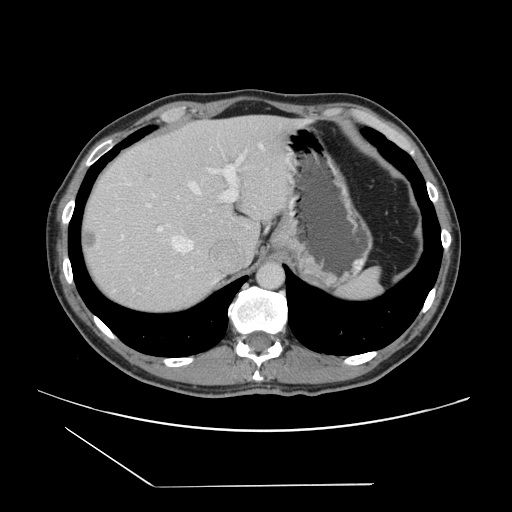
CT.

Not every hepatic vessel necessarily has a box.
liver tumor: x1=86, y1=229, x2=96, y2=249 | hepatic vessel: x1=240, y1=154, x2=242, y2=156; x1=227, y1=162, x2=236, y2=165; x1=235, y1=161, x2=240, y2=171; x1=222, y1=168, x2=224, y2=169; x1=210, y1=169, x2=213, y2=169; x1=236, y1=192, x2=236, y2=195; x1=152, y1=194, x2=153, y2=196; x1=228, y1=173, x2=235, y2=191; x1=165, y1=225, x2=168, y2=226; x1=222, y1=199, x2=231, y2=201; x1=217, y1=172, x2=221, y2=172; x1=124, y1=181, x2=130, y2=184; x1=259, y1=144, x2=261, y2=147; x1=190, y1=182, x2=199, y2=193; x1=171, y1=239, x2=172, y2=245